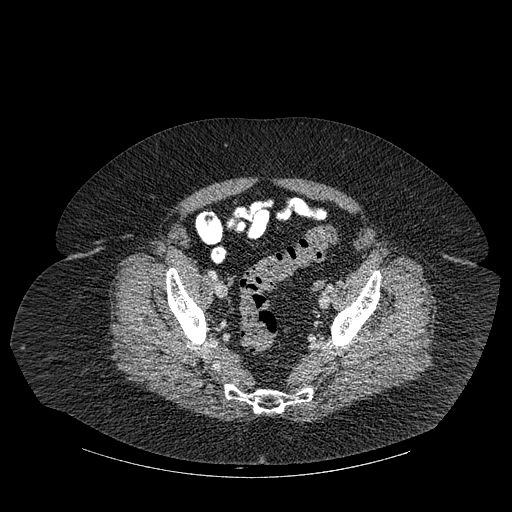

CT. 512x512.

Bone at 330 271 381 348, 225 384 312 413, 166 268 206 345.